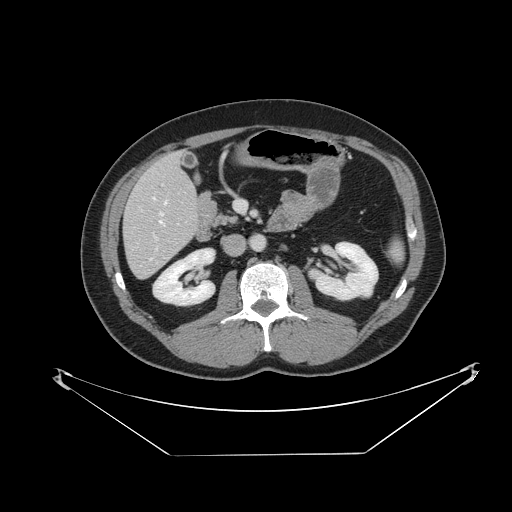

CT.

Annotated regions:
- spleen: [x1=388, y1=235, x2=404, y2=263]